Field of view 700 mm wide, 3.27 mm slice spacing, 512x512 px, CT slice

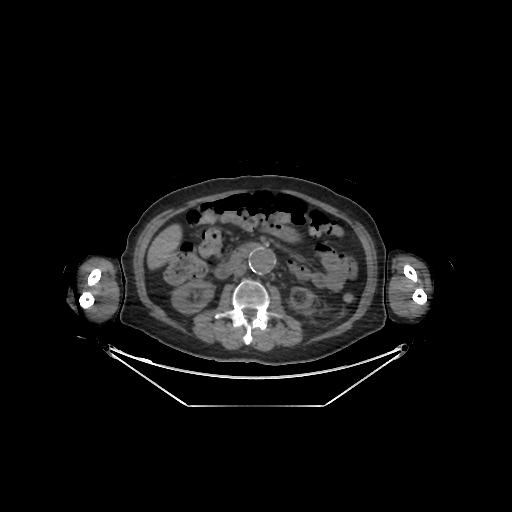 Kidney = [289, 287, 318, 314], [171, 279, 213, 314].
Bone = [79, 268, 100, 308], [404, 265, 418, 283], [229, 280, 268, 344], [412, 288, 426, 304].
Liver = [148, 226, 180, 267].